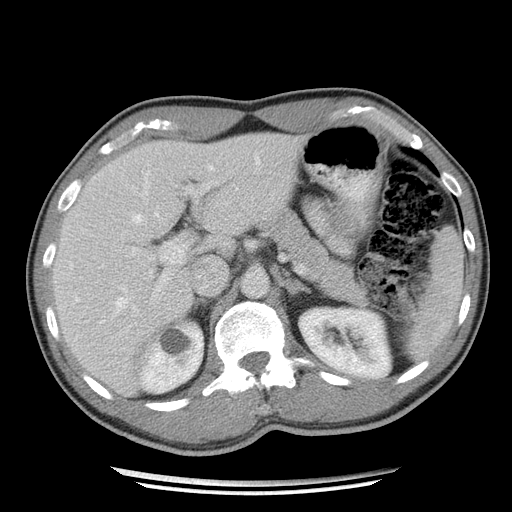
Computed tomography
Pancreas — x1=263 y1=212 x2=365 y2=304.
Pancreatic tumor — x1=311 y1=270 x2=326 y2=282.